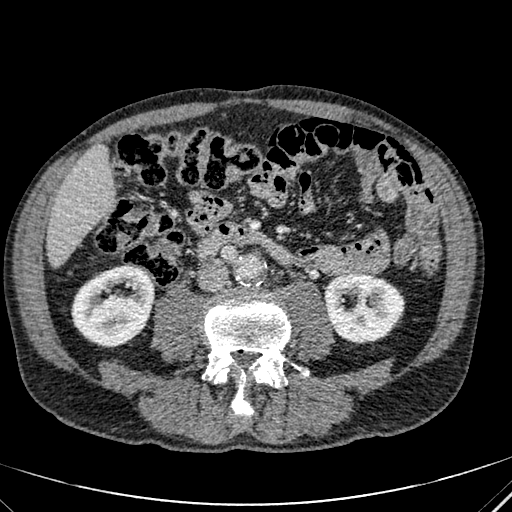

CT slice

Kidney — box(73, 267, 153, 345); box(326, 274, 403, 341).
Liver — box(47, 147, 113, 266).